240x240. Slice index 116. Brain.
FLAIR MR image.
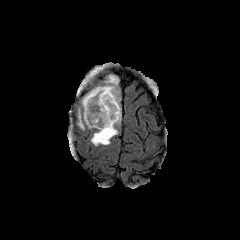
T1-weighted MR image.
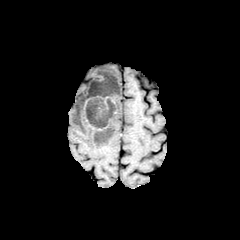
Post-contrast T1-weighted magnetic resonance.
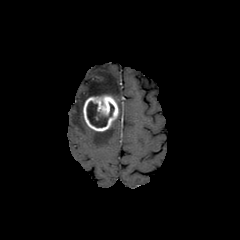
T2-weighted MR image.
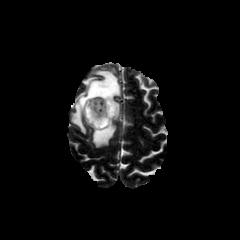
Annotated regions:
• non-enhancing tumor core: bbox(87, 101, 107, 127)
• enhancing tumor: bbox(83, 94, 119, 131)
• edema: bbox(91, 102, 121, 147); bbox(74, 65, 120, 133)